CT. Slice 32/124. Liver.
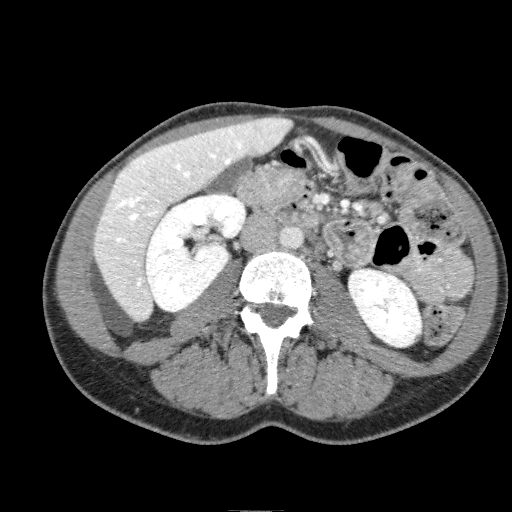

{
  "liver": [
    "l=93, t=117, r=292, b=320"
  ],
  "kidney": [
    "l=146, t=195, r=244, b=311",
    "l=349, t=270, r=421, b=346"
  ]
}